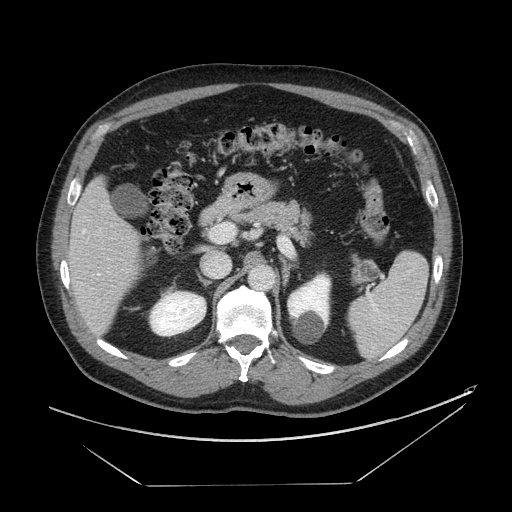
CT scan slice | Abdomen
The pancreatic tumor appears at 351, 259, 380, 284. 2 pancreas regions are located at 235, 201, 312, 245; 351, 253, 364, 276.